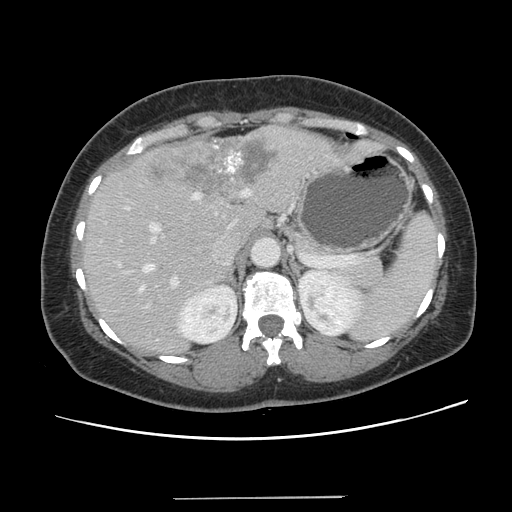

CT
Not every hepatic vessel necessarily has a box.
<segmentation>
  <hepatic_vessel>box=[192, 192, 199, 199]; box=[242, 190, 250, 195]; box=[143, 264, 153, 271]; box=[150, 223, 160, 231]; box=[139, 286, 144, 291]; box=[171, 278, 177, 285]; box=[151, 237, 155, 242]; box=[116, 262, 120, 265]; box=[125, 207, 129, 209]</hepatic_vessel>
  <liver_tumor>box=[148, 139, 274, 194]</liver_tumor>
</segmentation>